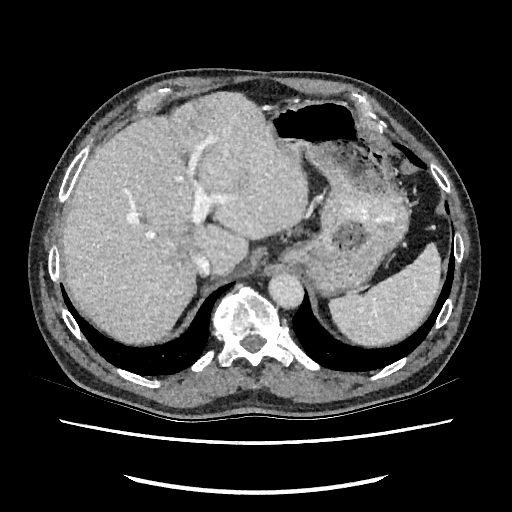
CT
liver:
  - bbox=[62, 92, 306, 340]
focal_liver_lesion:
  - bbox=[180, 239, 195, 262]
  - bbox=[190, 120, 196, 129]